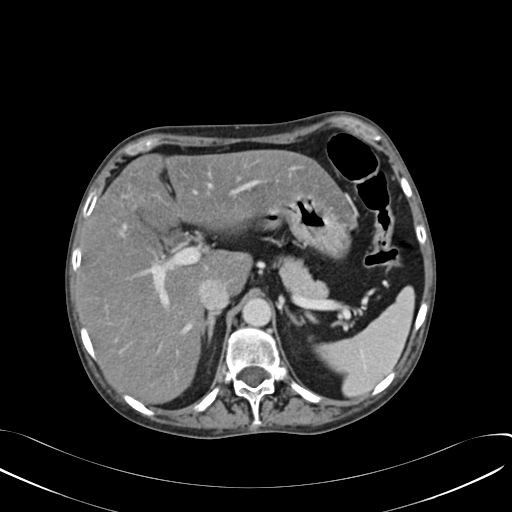
CT scan slice.
liver_lesion:
  - (left=125, top=190, right=139, bottom=202)
liver:
  - (left=77, top=149, right=355, bottom=403)